Slice 98 of 771, Lower abdomen, Computed tomography

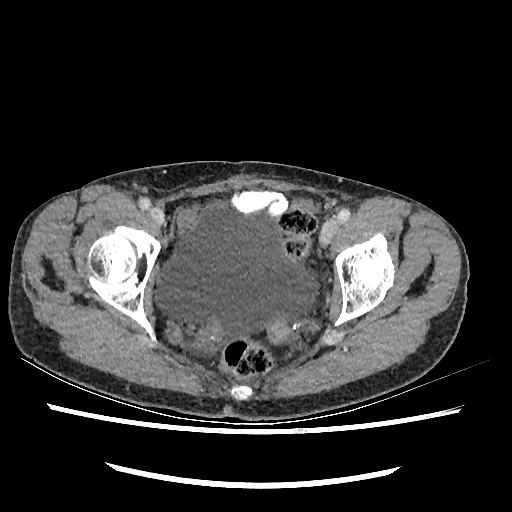
Urinary bladder = bbox(156, 199, 317, 342).